FLAIR MR image.
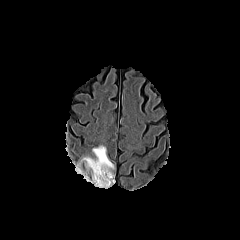
T1-weighted MR.
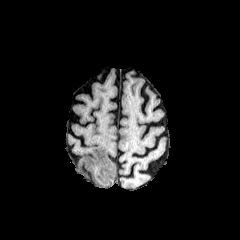
Post-contrast T1-weighted magnetic resonance.
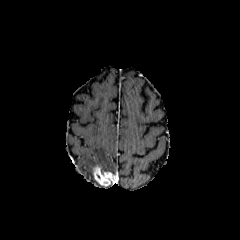
T2-weighted MRI.
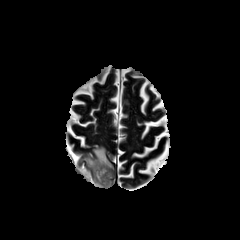
edema: [83, 146, 114, 171] | enhancing tumor: [92, 164, 115, 187]